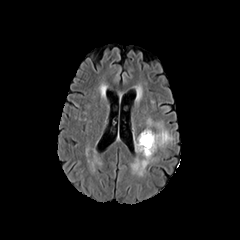
FLAIR MR image.
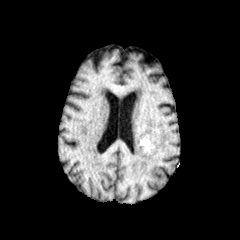
T1-weighted magnetic resonance of the same slice.
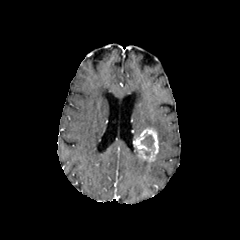
Post-contrast T1-weighted MRI.
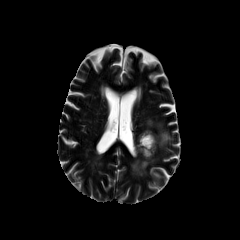
Same slice, T2-weighted MR.
240x240.
<segmentation>
  <edema>[x1=147, y1=117, x2=172, y2=148], [x1=131, y1=150, x2=149, y2=176]</edema>
  <non-enhancing_tumor_core>[x1=136, y1=131, x2=155, y2=157]</non-enhancing_tumor_core>
  <enhancing_tumor>[x1=134, y1=126, x2=159, y2=162]</enhancing_tumor>
</segmentation>